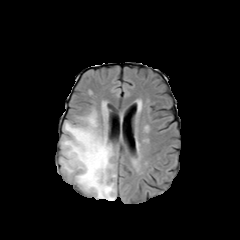
FLAIR magnetic resonance.
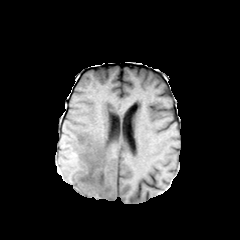
T1-weighted MR image.
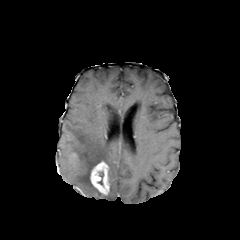
Post-contrast T1-weighted magnetic resonance.
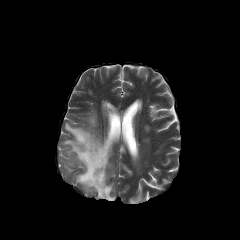
T2-weighted MRI.
Head
Segmented structures:
* edema: 59 112 116 200
* enhancing tumor: 90 160 109 195